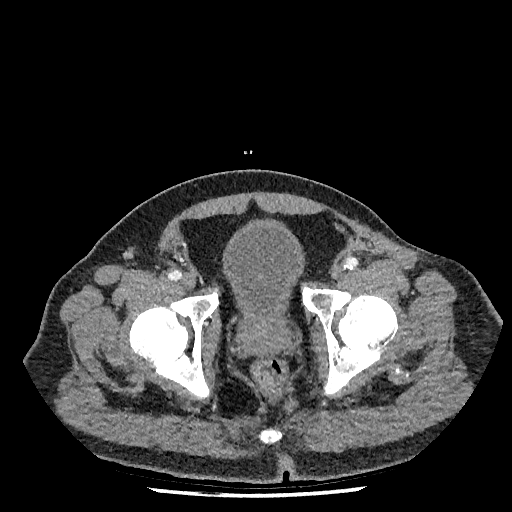
Pelvis; CT image
<segmentation>
  <urinary_bladder>(222, 223, 305, 322)</urinary_bladder>
</segmentation>